CT

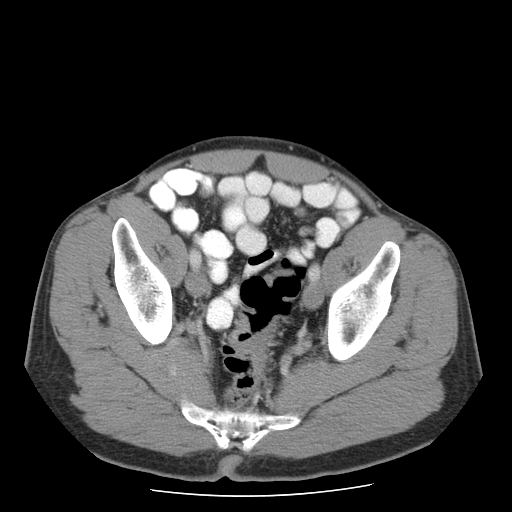

Colon tumor: bounding box <bbox>227, 313, 278, 378</bbox>.